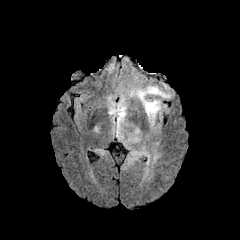
FLAIR MRI.
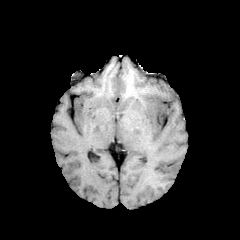
T1-weighted MR image.
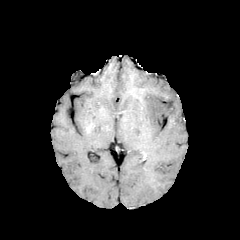
Post-contrast T1-weighted MRI of the same slice.
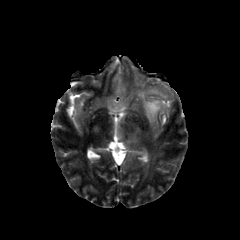
Same slice, T2-weighted magnetic resonance.
Head | 240x240
Non-enhancing tumor core = <bbox>136, 89, 144, 100</bbox>.
Edema = <bbox>141, 80, 174, 125</bbox>, <bbox>115, 106, 126, 120</bbox>.